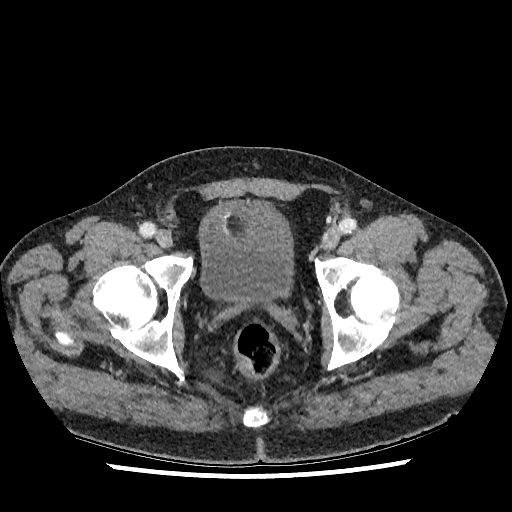

CT.

Urinary bladder = (x1=199, y1=199, x2=293, y2=309).